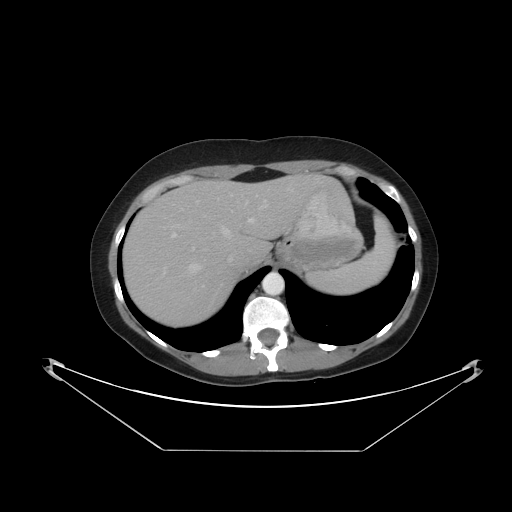

CT. Abdomen. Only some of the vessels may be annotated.
Segmented structures:
- hepatic vessel: l=228, t=259, r=231, b=261; l=245, t=201, r=247, b=204; l=287, t=188, r=292, b=191; l=188, t=263, r=200, b=273; l=222, t=228, r=232, b=239; l=202, t=285, r=203, b=286; l=163, t=270, r=164, b=273; l=258, t=200, r=266, b=208; l=208, t=236, r=215, b=237; l=248, t=218, r=253, b=222; l=172, t=233, r=175, b=236; l=181, t=209, r=182, b=210